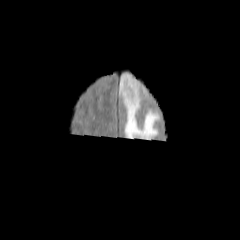
FLAIR magnetic resonance.
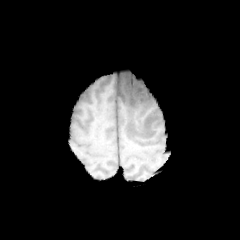
T1-weighted MRI.
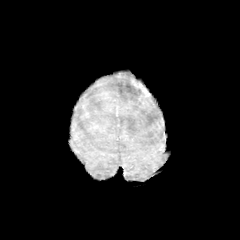
Same slice, post-contrast T1-weighted MR image.
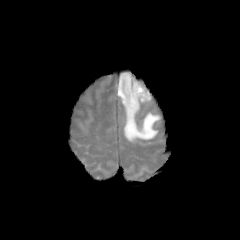
T2-weighted MRI.
240x240 | Brain
The enhancing tumor lies within 131, 80, 147, 93. The edema is located at 117, 72, 161, 141.